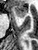
MR image. Annotated regions:
• anterior hippocampus: bbox(12, 6, 27, 17)